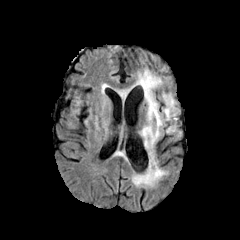
FLAIR MR.
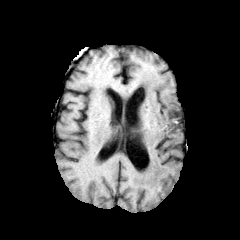
T1-weighted magnetic resonance.
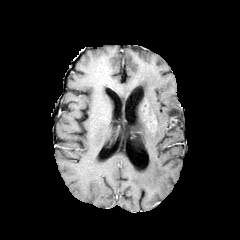
Post-contrast T1-weighted MR image.
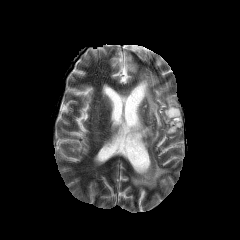
Same slice, T2-weighted MRI.
Brain
non-enhancing tumor core: region(171, 110, 176, 124) | edema: region(118, 89, 129, 97); region(136, 69, 179, 151); region(131, 152, 167, 187)